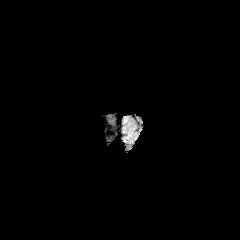
FLAIR magnetic resonance.
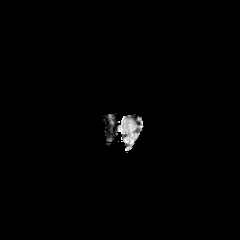
T1-weighted MR.
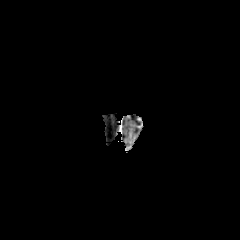
Same slice, post-contrast T1-weighted MR.
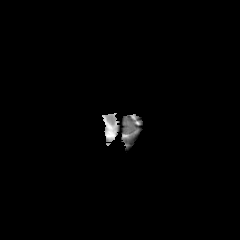
T2-weighted MRI.
Brain. Image size 240x240.
Edema — (left=122, top=118, right=137, bottom=139).
Enhancing tumor — (left=124, top=129, right=135, bottom=143).